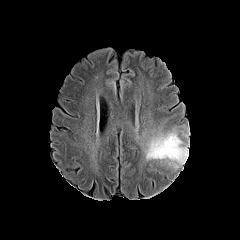
FLAIR MRI.
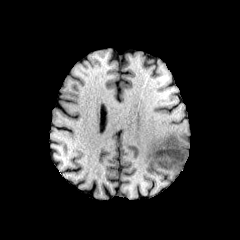
T1-weighted MRI.
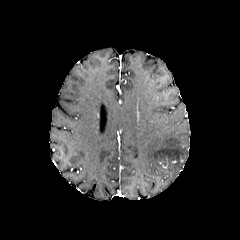
Same slice, post-contrast T1-weighted MR image.
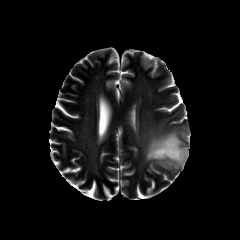
Same slice, T2-weighted MR image.
240x240 | Head
Findings:
• edema: x1=146 y1=133 x2=189 y2=167